Slice 41 of 97 | Computed tomography

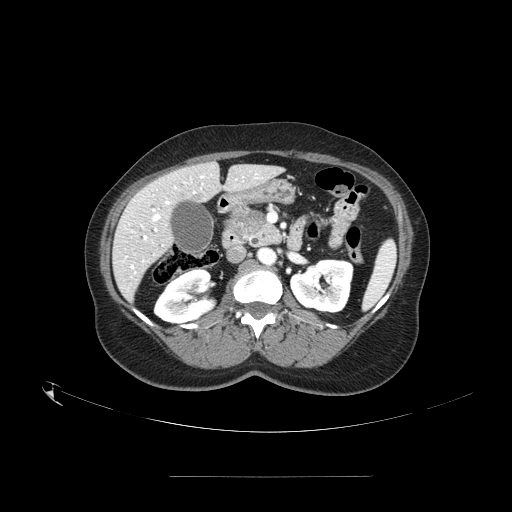 Pancreatic tumor = 228 211 264 234.
Pancreas = 239 218 281 244.